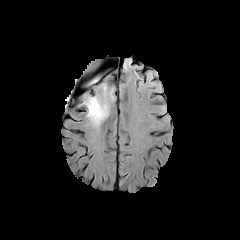
FLAIR MR image.
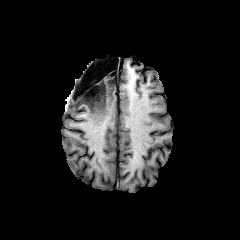
T1-weighted MR.
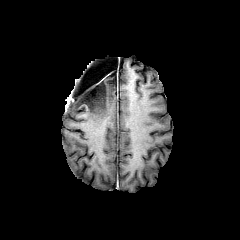
Same slice, post-contrast T1-weighted MR image.
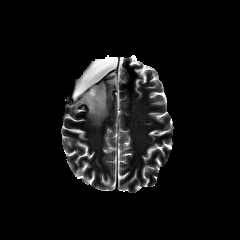
T2-weighted MRI.
Head.
<segmentation>
  <non-enhancing_tumor_core><box>82,78,105,105</box></non-enhancing_tumor_core>
  <edema><box>82,84,113,127</box></edema>
</segmentation>